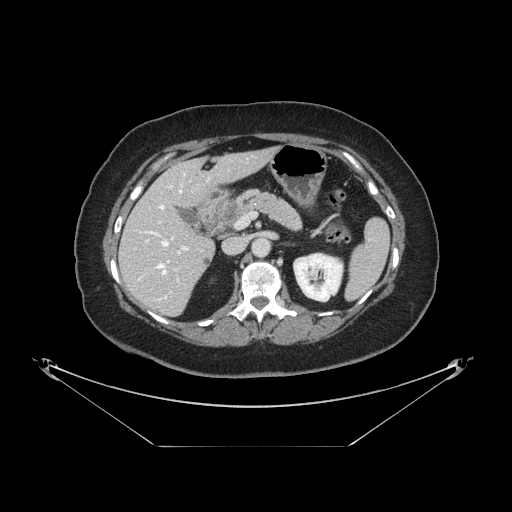
CT slice. Abdomen. 512x512 px. Annotated regions:
* pancreatic tumor: bbox=[222, 202, 239, 222]
* pancreas: bbox=[220, 190, 301, 230]